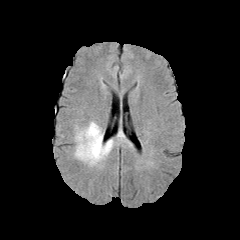
FLAIR MRI.
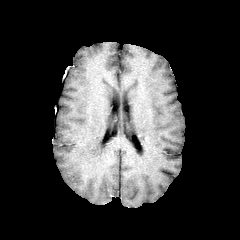
T1-weighted MR of the same slice.
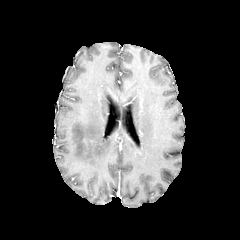
Post-contrast T1-weighted magnetic resonance.
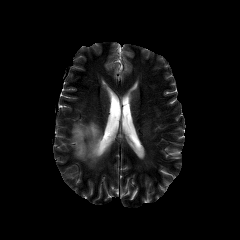
T2-weighted MR.
edema:
  - bbox=[70, 120, 113, 166]